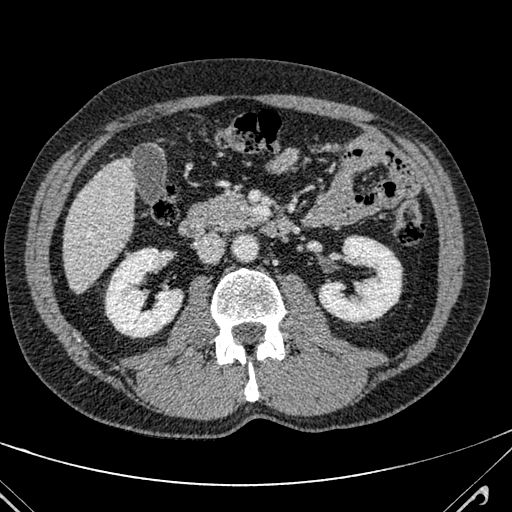

CT
liver: [x1=64, y1=158, x2=134, y2=292]